320x320, Field of view 400x400 mm, MR, Slice 74 of 110

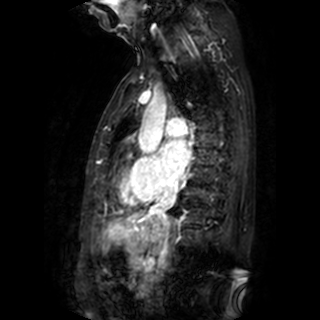 Segmented structures:
* left atrium: rect(161, 139, 190, 178)